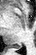 Image size 36x55; Hippocampus; MR image

{
  "posterior_hippocampus": [
    "(12, 45, 21, 48)"
  ]
}